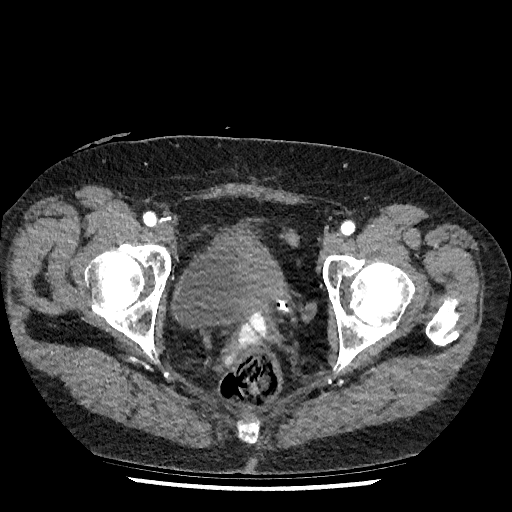 Computed tomography

<segmentation>
  <urinary_bladder>box=[170, 222, 281, 329]</urinary_bladder>
</segmentation>